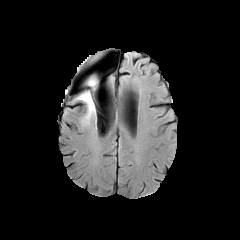
FLAIR magnetic resonance.
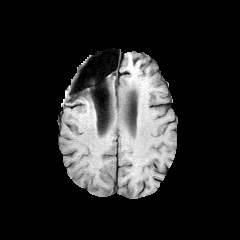
T1-weighted MR image of the same slice.
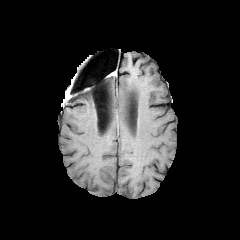
Same slice, post-contrast T1-weighted MR.
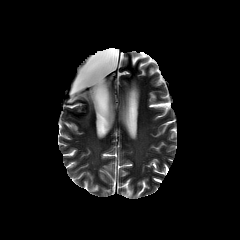
Same slice, T2-weighted MR.
non-enhancing tumor core: (86, 78, 97, 86) | edema: (76, 86, 97, 124)